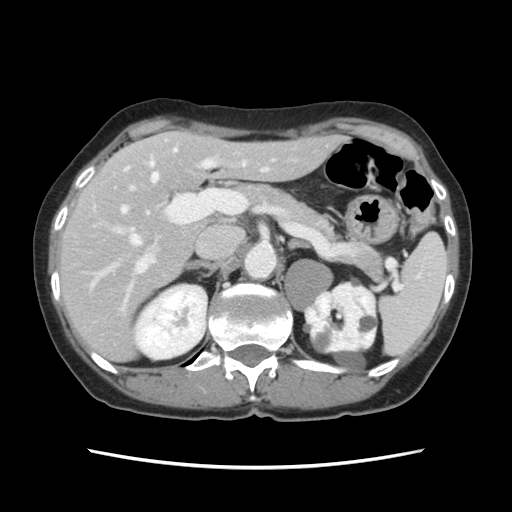

CT image
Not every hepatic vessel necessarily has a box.
Hepatic vessel at box=[242, 161, 245, 166]; box=[116, 230, 121, 231]; box=[131, 235, 140, 245]; box=[201, 160, 214, 167]; box=[151, 173, 157, 181]; box=[136, 255, 155, 272]; box=[128, 228, 132, 230]; box=[124, 297, 126, 304]; box=[124, 166, 129, 170]; box=[174, 149, 176, 151]; box=[121, 206, 128, 213]; box=[109, 267, 112, 269]; box=[150, 158, 153, 165]; box=[127, 290, 128, 296]; box=[147, 212, 148, 213].